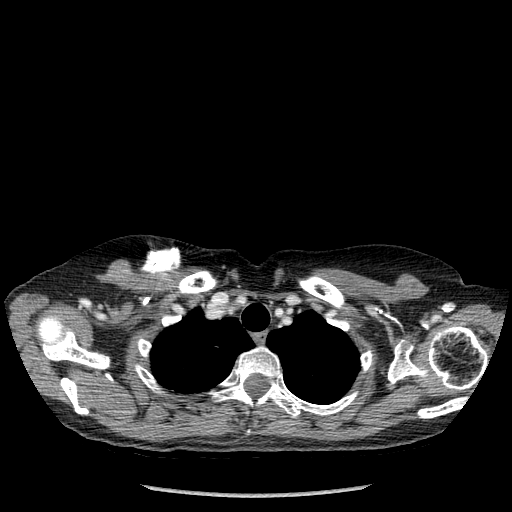 Thorax | CT scan slice | 512x512
bone: 299:276:345:308, 59:378:88:414, 137:337:151:357, 388:325:487:389, 134:364:162:392, 325:311:349:330, 161:312:181:326, 417:397:467:418, 360:350:372:371, 210:346:357:417, 36:312:109:369, 177:271:216:294 | lung: 150:303:269:393, 266:310:359:404